Magnetic resonance. Hippocampus. Field of view 34 mm wide, 1.00 mm slice spacing. 34x51.
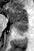
The anterior hippocampus appears at 6, 7, 27, 25. The posterior hippocampus is located at 15, 26, 28, 35.